FLAIR magnetic resonance.
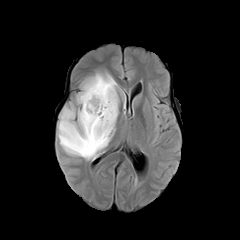
T1-weighted MR.
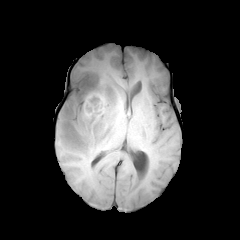
Post-contrast T1-weighted MRI.
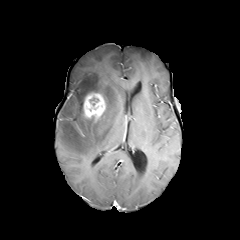
T2-weighted MRI.
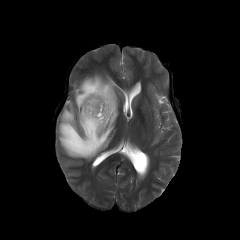
Edema at [x1=56, y1=73, x2=125, y2=160].
Enhancing tumor at [x1=84, y1=94, x2=105, y2=118].
Non-enhancing tumor core at [x1=89, y1=94, x2=99, y2=106].